Heart | Image width 400 mm | MR
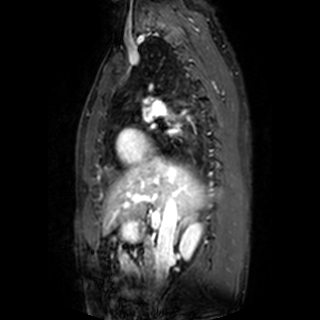
<segmentation>
  <left_atrium>[145,112,152,121]</left_atrium>
</segmentation>